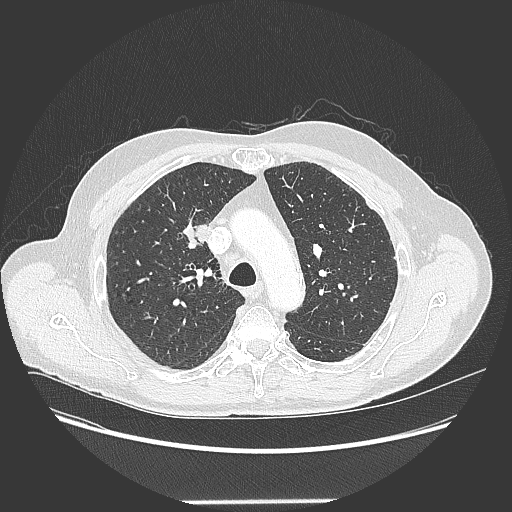

CT scan slice. Thorax. 512x512.
The lung tumor is bounded by bbox(185, 224, 209, 242).